Slice 57/97; CT image
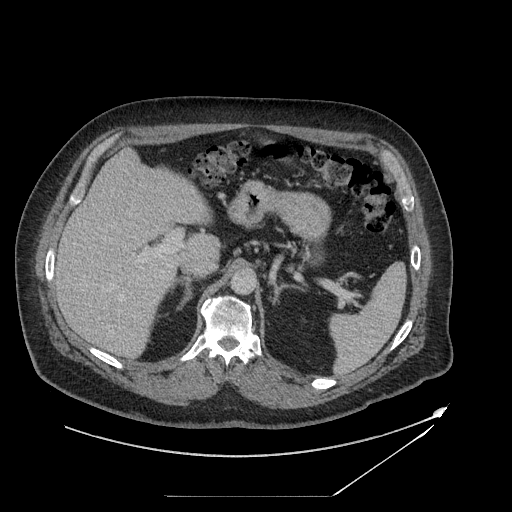 <segmentation>
  <pancreas>[288,261,308,271]</pancreas>
</segmentation>